Slice 59 of 154. CT. Field of view 382 mm wide, 1.50 mm slice spacing. Liver.

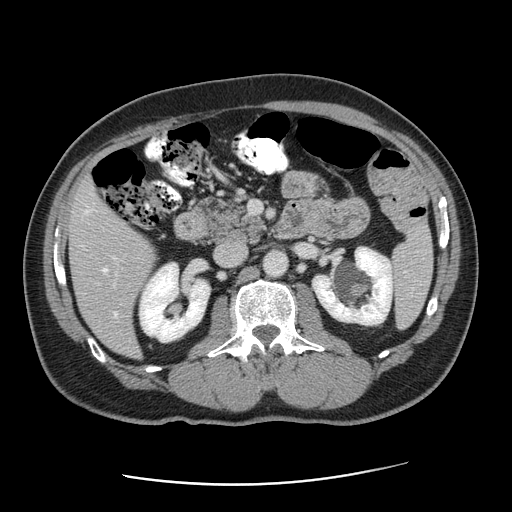
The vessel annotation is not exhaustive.
Annotated regions:
* hepatic vessel: x1=85, y1=211, x2=89, y2=212; x1=103, y1=268, x2=106, y2=271; x1=115, y1=312, x2=117, y2=317